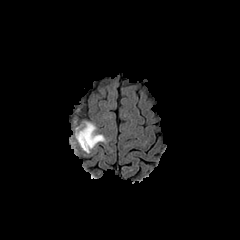
FLAIR magnetic resonance.
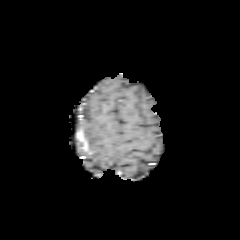
T1-weighted magnetic resonance.
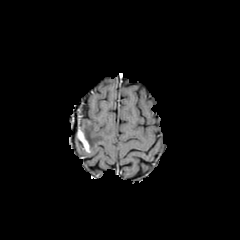
Post-contrast T1-weighted MRI.
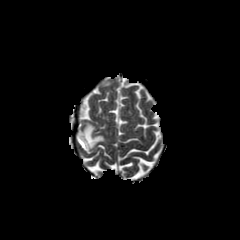
T2-weighted MR.
Head
edema:
  - bbox(81, 122, 105, 151)
enhancing_tumor:
  - bbox(77, 127, 90, 152)